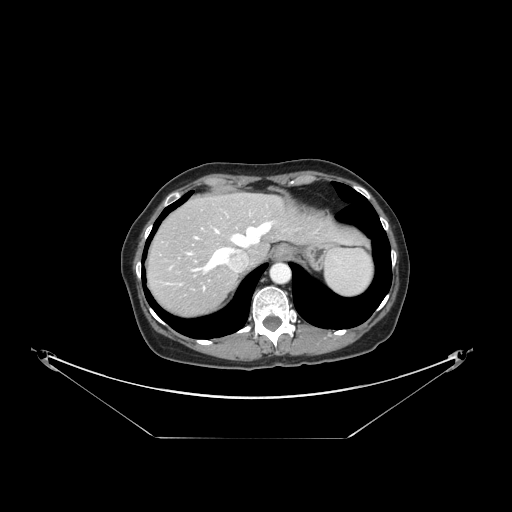

CT; Liver

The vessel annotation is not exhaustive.
- hepatic vessel: bbox=[232, 223, 270, 245]